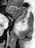
Image size 35x48, MR
{
  "anterior_hippocampus": [
    "8 6 27 21"
  ]
}